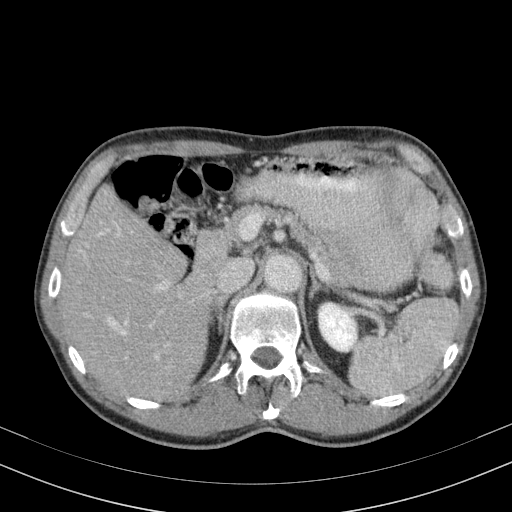
CT image | Liver

<segmentation>
  <kidney>319, 303, 356, 350</kidney>
  <liver>60, 182, 253, 403; 214, 299, 221, 310</liver>
</segmentation>